Computed tomography; Slice 523 of 816; 512x512 px; Field of view 369 mm wide, 0.80 mm slice spacing 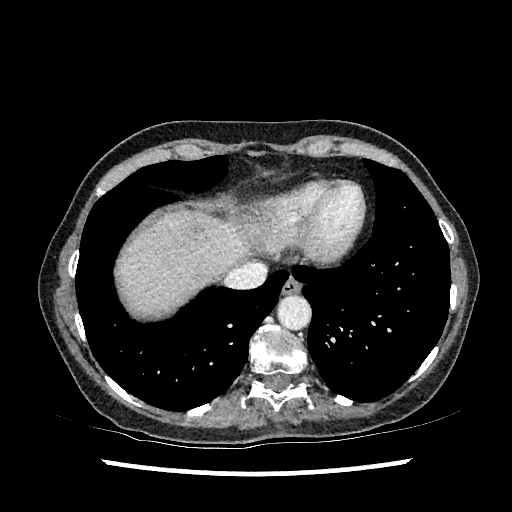
* liver: 118:212:249:314
* liver lesion: 184:223:210:243